Slice 84/155; Image size 240x240
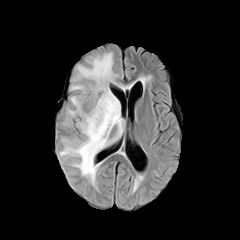
FLAIR magnetic resonance.
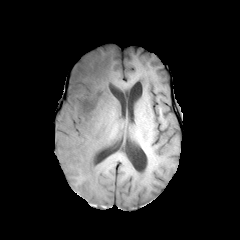
T1-weighted MRI of the same slice.
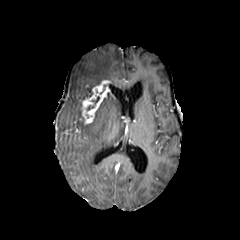
Post-contrast T1-weighted magnetic resonance of the same slice.
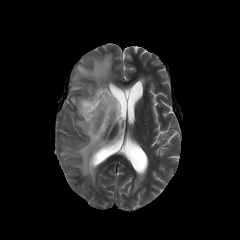
T2-weighted MRI.
Annotated regions:
* edema: x1=60 y1=52 x2=125 y2=185
* enhancing tumor: x1=81 y1=80 x2=109 y2=123